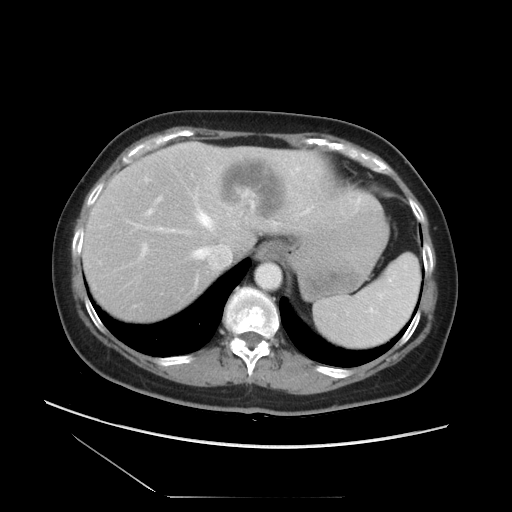 Liver. CT image.

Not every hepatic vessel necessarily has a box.
<segmentation>
  <hepatic_vessel>x1=157 y1=228 x2=175 y2=231, x1=158 y1=198 x2=160 y2=200, x1=194 y1=195 x2=197 y2=199, x1=142 y1=245 x2=146 y2=254, x1=197 y1=212 x2=214 y2=231, x1=148 y1=210 x2=151 y2=214, x1=194 y1=245 x2=230 y2=266</hepatic_vessel>
  <liver_tumor>x1=214 y1=150 x2=294 y2=224</liver_tumor>
</segmentation>